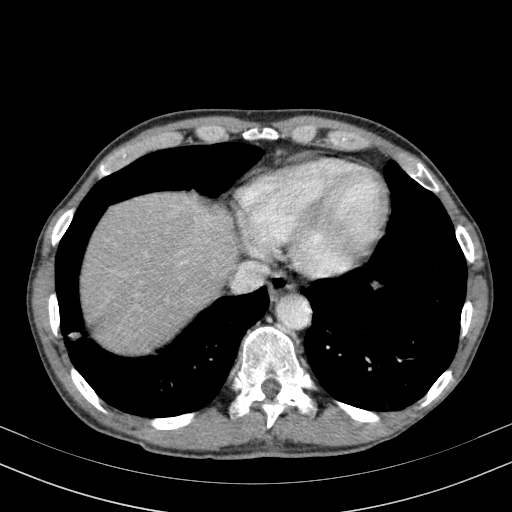

CT scan slice; 512x512
The liver lies within 80,193,239,351.